FLAIR MR.
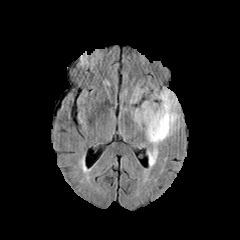
T1-weighted MR image.
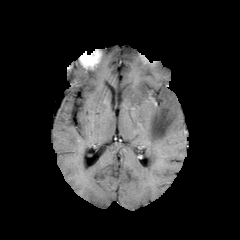
Post-contrast T1-weighted MR image.
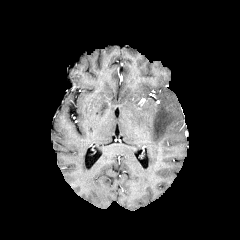
T2-weighted MR.
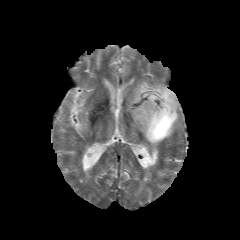
Image size 240x240
Edema at (x1=134, y1=86, x2=181, y2=144), (x1=132, y1=84, x2=148, y2=101).